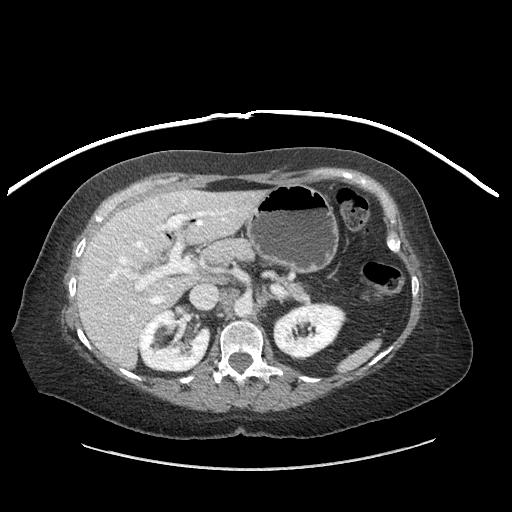

512x512 px; CT
{"pancreas": ["(283, 281, 305, 298)"]}